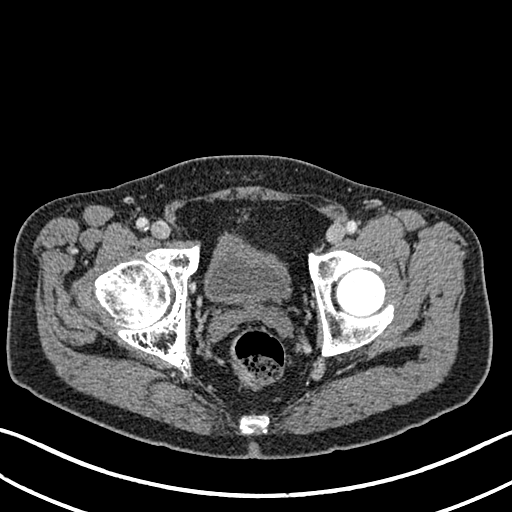 CT slice
<segmentation>
  <urinary_bladder><bbox>204, 234, 290, 306</bbox></urinary_bladder>
</segmentation>